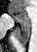
MRI; 37x52
anterior_hippocampus:
  - 12 11 29 22
posterior_hippocampus:
  - 14 23 29 44